FLAIR MR image.
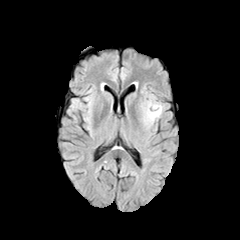
T1-weighted magnetic resonance.
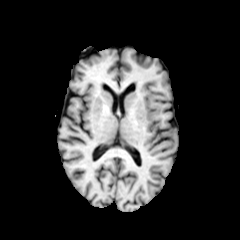
Post-contrast T1-weighted MR image.
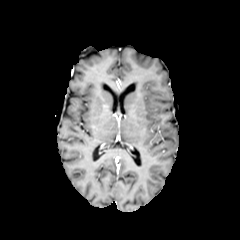
T2-weighted MR image.
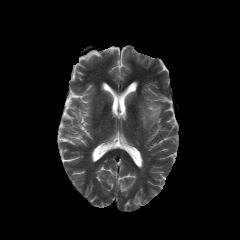
Head.
Edema = <box>147,105,161,120</box>.